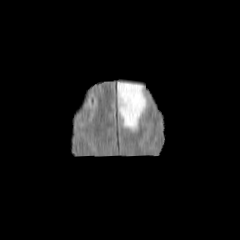
FLAIR MR.
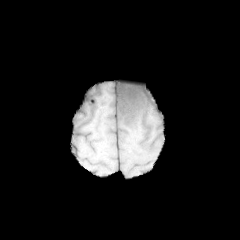
T1-weighted MR of the same slice.
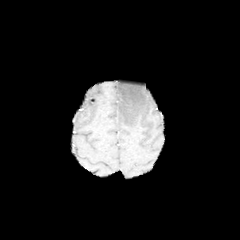
Post-contrast T1-weighted MR image.
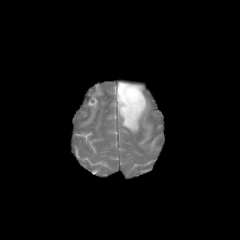
T2-weighted MR.
Brain
* edema: x1=117 y1=81 x2=146 y2=130